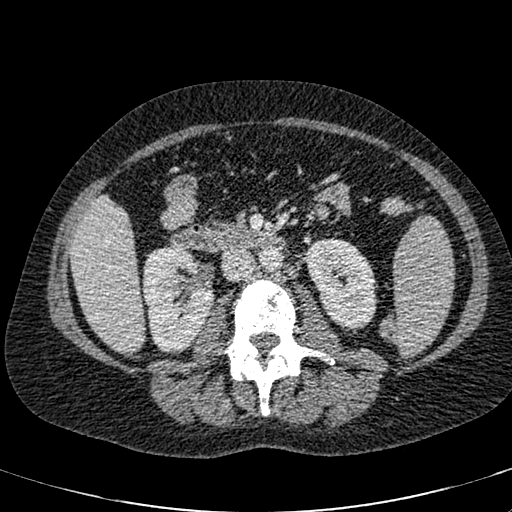
CT image
- kidney: 306:239:375:328, 143:244:213:351
- liver: 71:196:144:354